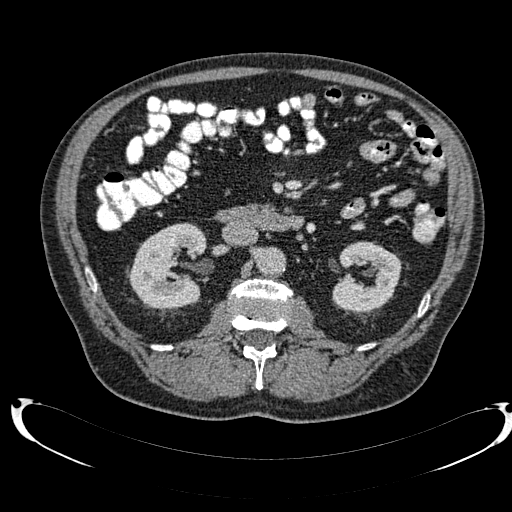

CT scan slice, 512x512 px, Abdomen
3 kidney regions are located at box(332, 241, 400, 312); box(129, 223, 206, 309); box(212, 245, 223, 255).